Liver. Slice index 70. Image width 375 mm. CT. Image size 512x512.

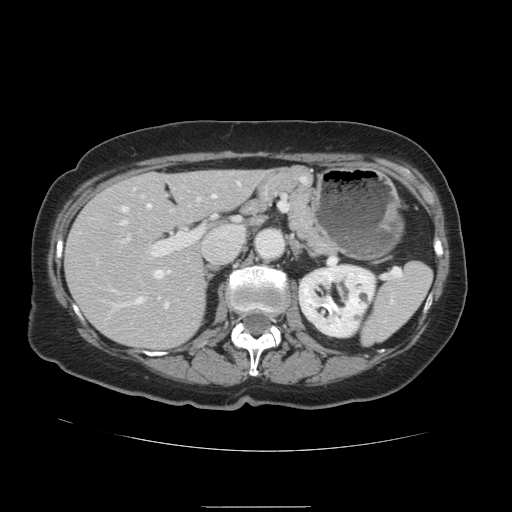 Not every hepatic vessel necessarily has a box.
Segmented structures:
- hepatic vessel: [120, 207, 125, 210], [149, 244, 157, 256], [197, 198, 199, 200], [211, 194, 214, 197], [164, 303, 167, 307], [126, 237, 128, 239], [134, 297, 141, 303], [153, 270, 162, 277], [119, 222, 124, 224], [237, 182, 238, 184], [146, 204, 150, 207]